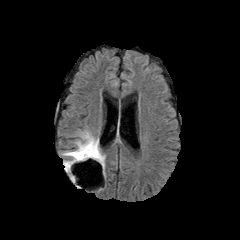
FLAIR MR image.
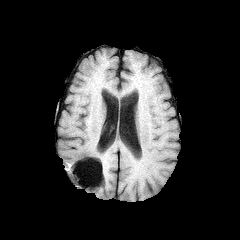
T1-weighted magnetic resonance.
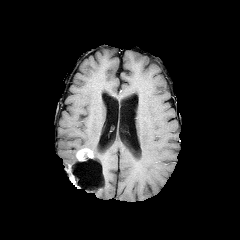
Post-contrast T1-weighted MRI of the same slice.
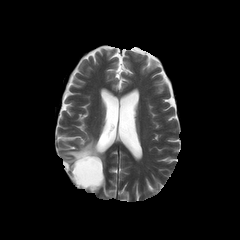
T2-weighted MR of the same slice.
{"edema": ["rect(99, 150, 105, 173)", "rect(62, 129, 98, 173)"], "non-enhancing_tumor_core": ["rect(76, 143, 101, 162)"], "enhancing_tumor": ["rect(76, 148, 93, 160)"]}